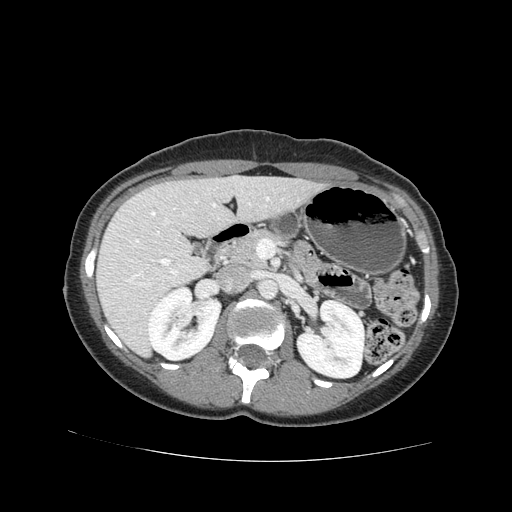

CT slice
The pancreas lies within 220 229 282 268.